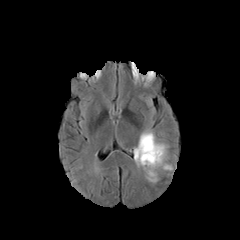
FLAIR MRI.
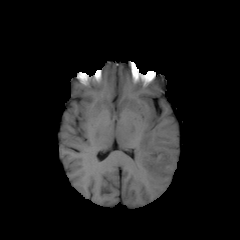
T1-weighted MR.
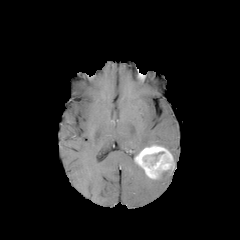
Post-contrast T1-weighted MR image of the same slice.
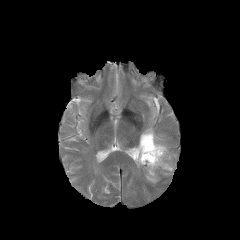
Same slice, T2-weighted MR image.
Brain
Enhancing tumor = 134 142 176 180.
Edema = 133 122 169 155.